Slice index 44, CT scan slice, Abdomen
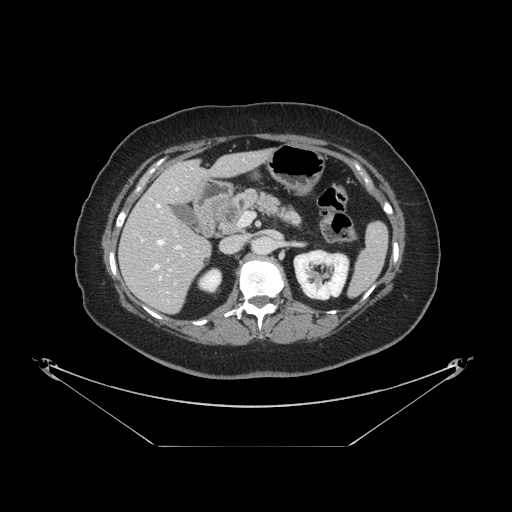

Segmented structures:
• pancreatic tumor: box=[220, 202, 239, 224]
• pancreas: box=[216, 189, 300, 234]